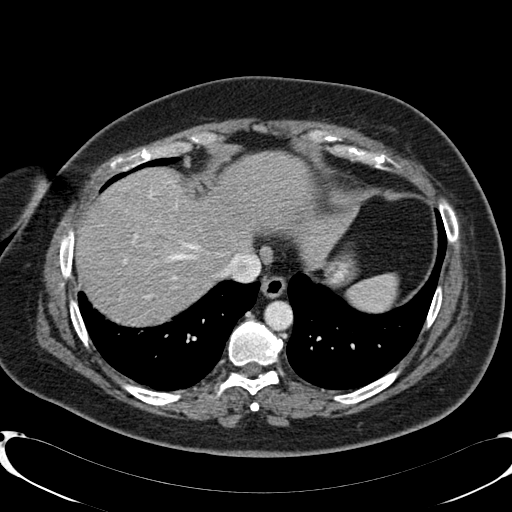
Image size 512x512. CT scan slice. Liver.
Segmented structures:
• liver: [x1=77, y1=155, x2=358, y2=324]